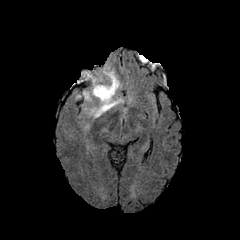
FLAIR MRI.
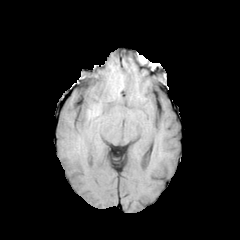
T1-weighted MR.
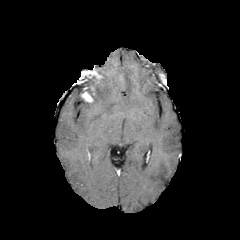
Post-contrast T1-weighted MRI of the same slice.
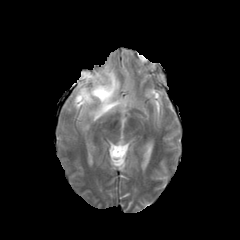
T2-weighted MR.
240x240.
<segmentation>
  <edema><box>88,68,124,120</box></edema>
  <enhancing_tumor><box>77,70,106,83</box>, <box>81,88,93,103</box></enhancing_tumor>
</segmentation>